Slice index 99. Head.
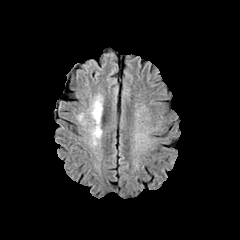
FLAIR magnetic resonance.
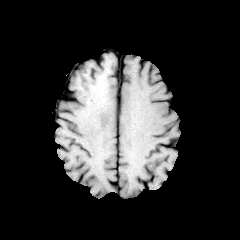
T1-weighted MR image of the same slice.
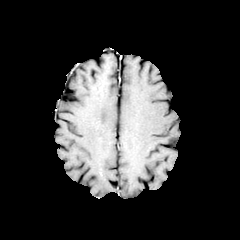
Same slice, post-contrast T1-weighted MR.
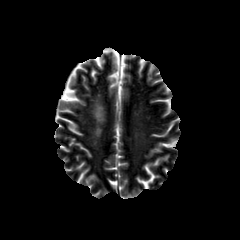
T2-weighted MR image.
Edema = 91, 94, 103, 137.